240x240 px; Field of view 240x240 mm
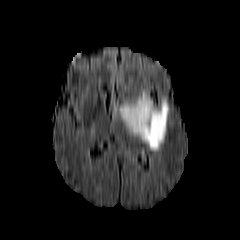
FLAIR MRI.
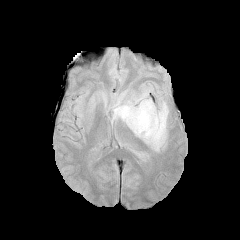
T1-weighted MRI.
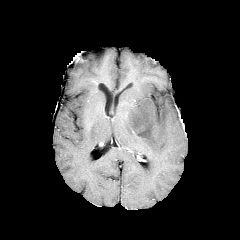
Same slice, post-contrast T1-weighted MR.
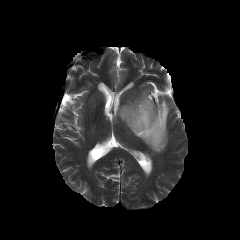
T2-weighted magnetic resonance.
edema: bbox=[115, 89, 169, 151]